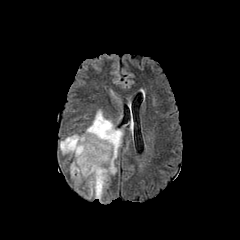
FLAIR MR.
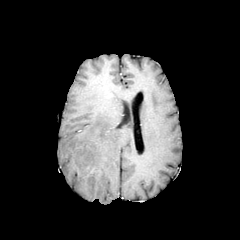
T1-weighted magnetic resonance.
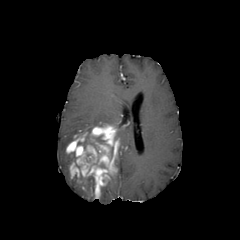
Post-contrast T1-weighted magnetic resonance.
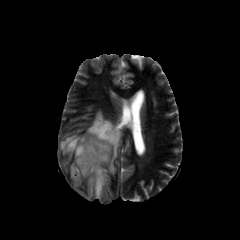
T2-weighted MR image of the same slice.
Head, 240x240
Segmented structures:
* non-enhancing tumor core: (left=77, top=131, right=104, bottom=152), (left=69, top=151, right=80, bottom=169)
* enhancing tumor: (left=66, top=124, right=119, bottom=198)
* edema: (left=60, top=134, right=82, bottom=155), (left=128, top=117, right=133, bottom=139), (left=99, top=183, right=108, bottom=203), (left=85, top=109, right=113, bottom=133), (left=117, top=128, right=123, bottom=153), (left=86, top=177, right=94, bottom=198)